CT scan slice, Slice 48/107, Image width 425 mm

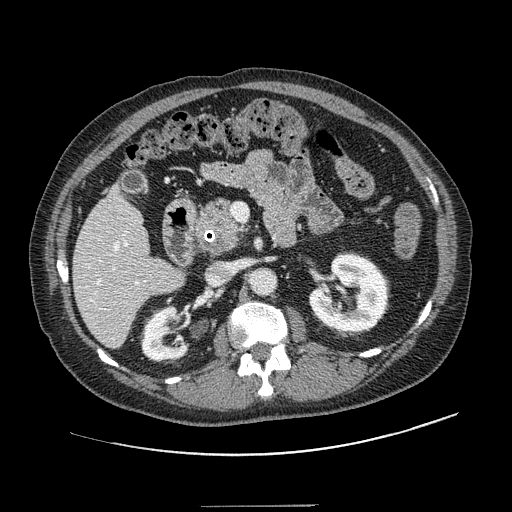 {
  "pancreatic_tumor": [
    "(212, 237, 228, 254)"
  ],
  "pancreas": [
    "(194, 197, 242, 256)"
  ]
}